Field of view 240 mm wide, 1.00 mm slice spacing. 240x240 px.
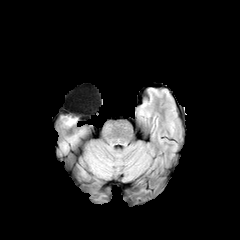
FLAIR MRI.
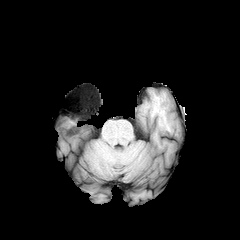
Same slice, T1-weighted MRI.
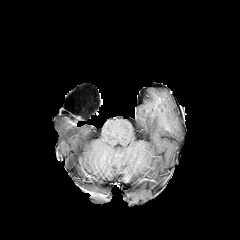
Same slice, post-contrast T1-weighted MRI.
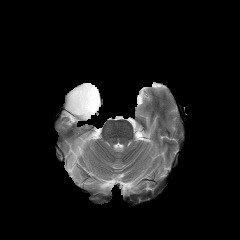
T2-weighted MR image.
{
  "edema": [
    "[x1=69, y1=134, x2=78, y2=145]",
    "[x1=63, y1=116, x2=77, y2=127]"
  ]
}